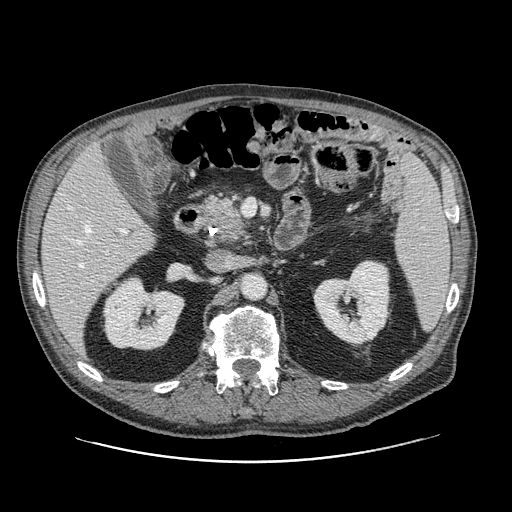

CT

Pancreatic tumor — <bbox>212, 212, 241, 236</bbox>.
Pancreas — <bbox>206, 197, 244, 240</bbox>.